Slice 65 of 155
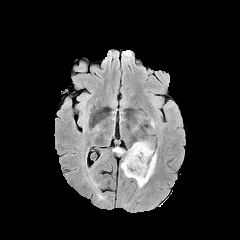
FLAIR MRI.
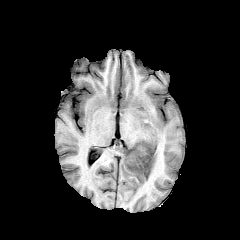
Same slice, T1-weighted MR image.
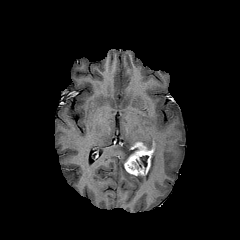
Post-contrast T1-weighted MR image of the same slice.
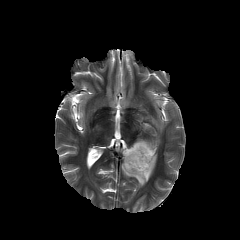
T2-weighted magnetic resonance.
Enhancing tumor at 124:142:153:175.
Non-enhancing tumor core at 132:155:148:173.
Edema at 121:140:157:187, 112:147:125:155.